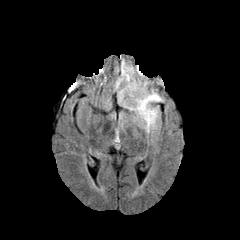
FLAIR MR image.
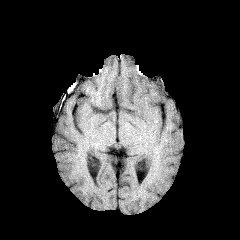
T1-weighted magnetic resonance.
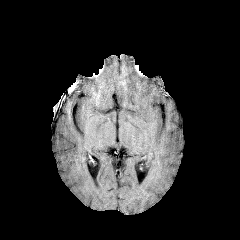
Post-contrast T1-weighted MRI.
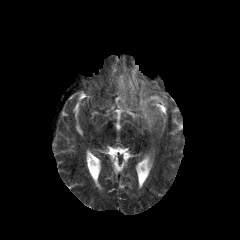
T2-weighted MR image.
240x240
Edema at l=121, t=68, r=163, b=132; l=119, t=88, r=125, b=102.